CT image 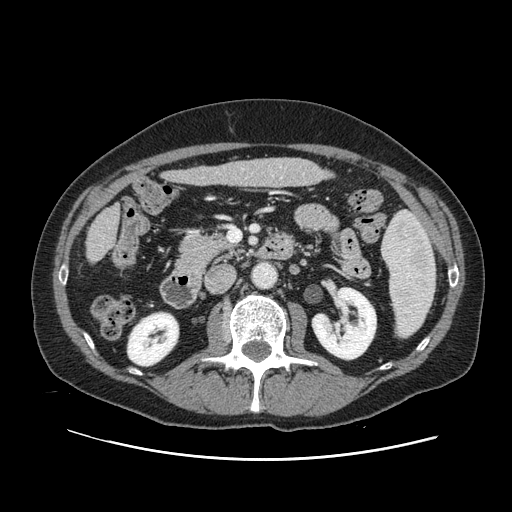

The pancreas lies within 175:231:232:283.